Brain
FLAIR MR.
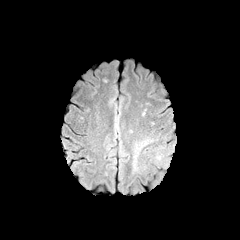
T1-weighted MR.
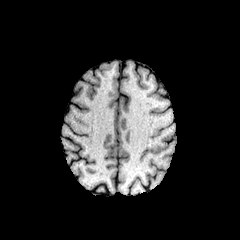
Post-contrast T1-weighted MR.
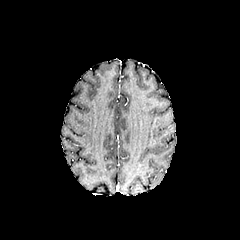
T2-weighted magnetic resonance.
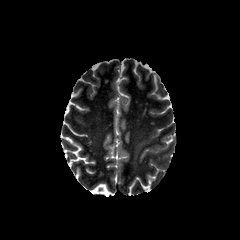
Edema = [134, 139, 148, 153], [132, 155, 137, 171].